Slice index 24. 240x240 px. Brain.
FLAIR MR image.
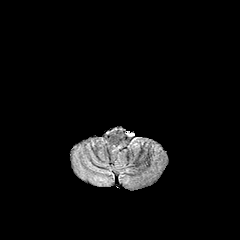
T1-weighted MR image.
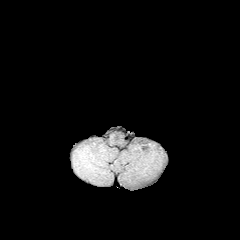
Post-contrast T1-weighted MR.
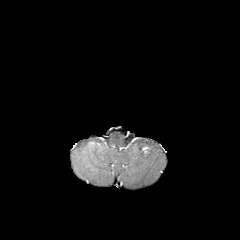
T2-weighted magnetic resonance.
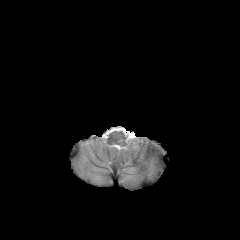
edema:
  - [92, 172, 105, 179]
  - [101, 142, 137, 180]